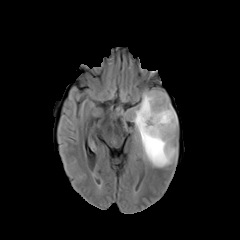
FLAIR MR.
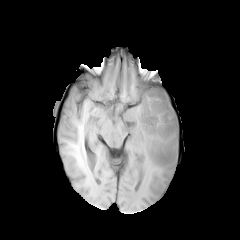
T1-weighted magnetic resonance.
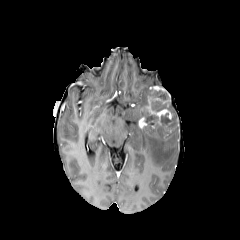
Same slice, post-contrast T1-weighted magnetic resonance.
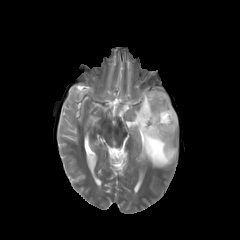
T2-weighted MR image of the same slice.
{"non-enhancing_tumor_core": ["137 88 178 135"], "enhancing_tumor": ["147 98 171 118", "139 117 146 128"], "edema": ["116 88 178 169"]}